FLAIR magnetic resonance.
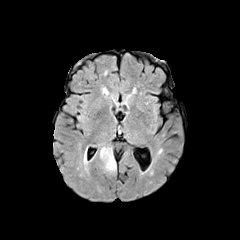
T1-weighted MR.
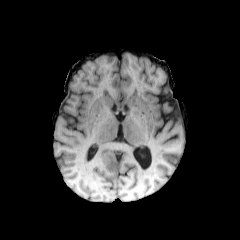
Post-contrast T1-weighted MR image.
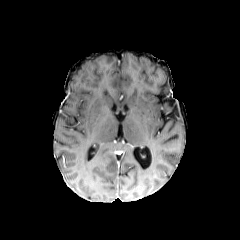
T2-weighted MR.
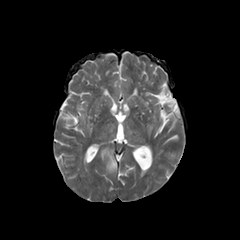
edema: 83,147,87,170; 99,143,116,172